CT 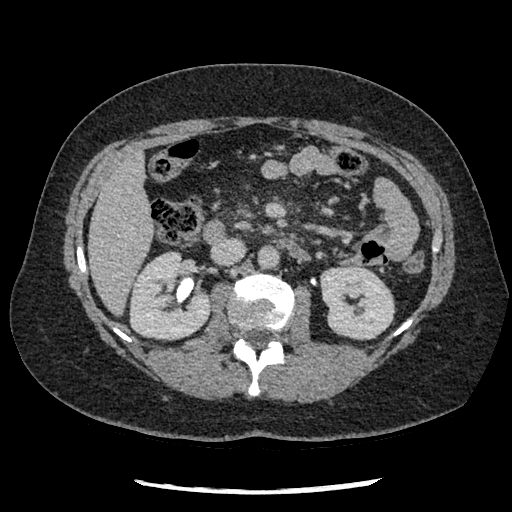
Pancreas: 233 208 244 214.